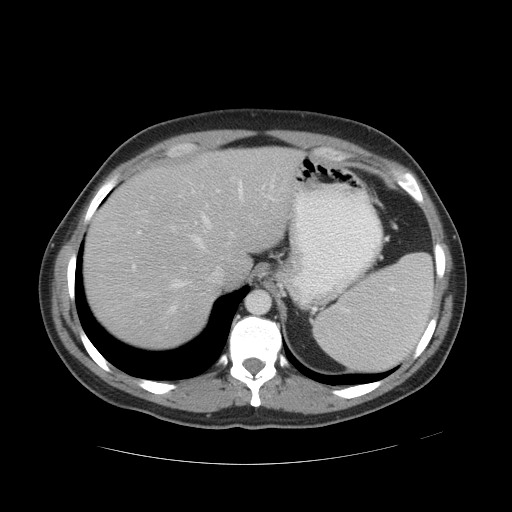
Computed tomography, Abdomen, 512x512 px
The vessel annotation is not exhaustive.
Hepatic vessel: x1=168, y1=306, x2=175, y2=313; x1=174, y1=280, x2=184, y2=286; x1=230, y1=176, x2=234, y2=180; x1=231, y1=233, x2=232, y2=234; x1=238, y1=182, x2=242, y2=199; x1=137, y1=231, x2=140, y2=233; x1=191, y1=235, x2=204, y2=248; x1=179, y1=195, x2=181, y2=196; x1=132, y1=265, x2=135, y2=270; x1=195, y1=222, x2=196, y2=223; x1=171, y1=226, x2=174, y2=228; x1=216, y1=189, x2=219, y2=191; x1=201, y1=212, x2=211, y2=228; x1=262, y1=185, x2=264, y2=187; x1=206, y1=205, x2=208, y2=206.